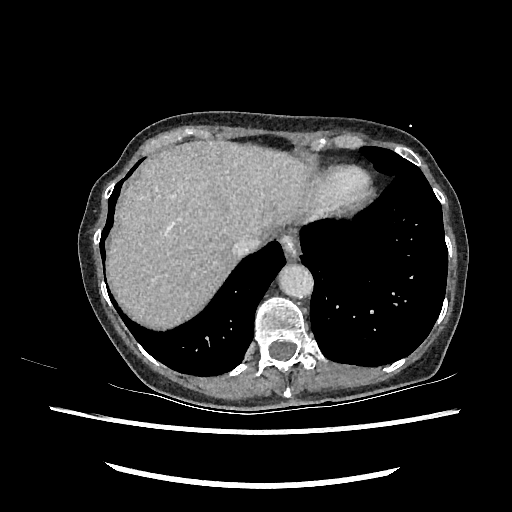 CT.
The liver is located at 109, 141, 312, 328.